Slice 39/155
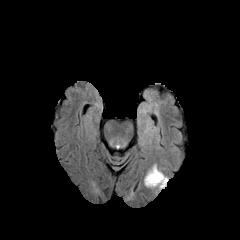
FLAIR MR.
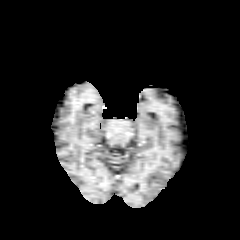
T1-weighted MR of the same slice.
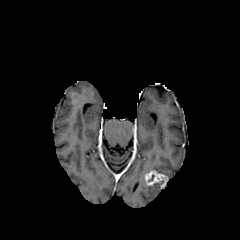
Post-contrast T1-weighted magnetic resonance.
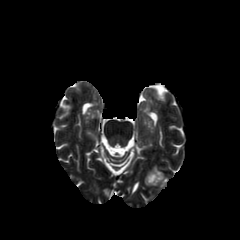
T2-weighted MRI.
enhancing_tumor:
  - 144:170:167:187
edema:
  - 143:178:164:191
  - 144:163:164:175